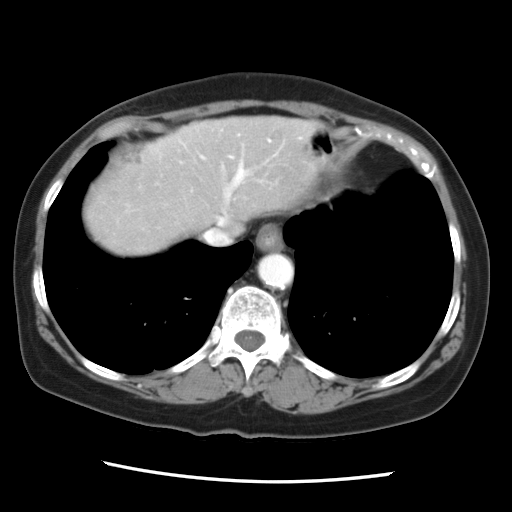 CT
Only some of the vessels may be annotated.
3 hepatic vessel regions are located at [x1=224, y1=159, x2=249, y2=201], [x1=201, y1=156, x2=203, y2=158], [x1=204, y1=216, x2=228, y2=243]. The liver tumor is bounded by [x1=115, y1=144, x2=137, y2=164].